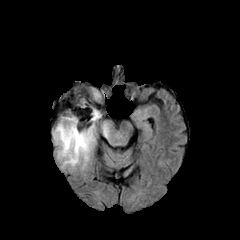
FLAIR magnetic resonance.
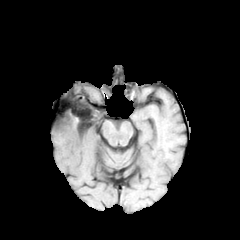
T1-weighted MR image of the same slice.
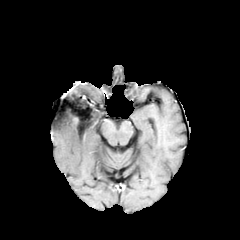
Same slice, post-contrast T1-weighted magnetic resonance.
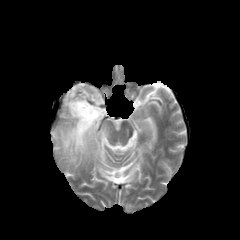
T2-weighted MRI of the same slice.
Head.
3 edema regions appear at (x1=52, y1=108, x2=101, y2=169), (x1=92, y1=89, x2=101, y2=101), (x1=100, y1=124, x2=109, y2=138).